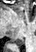

36x52, MR image
The posterior hippocampus is bounded by (12,38,24,46).